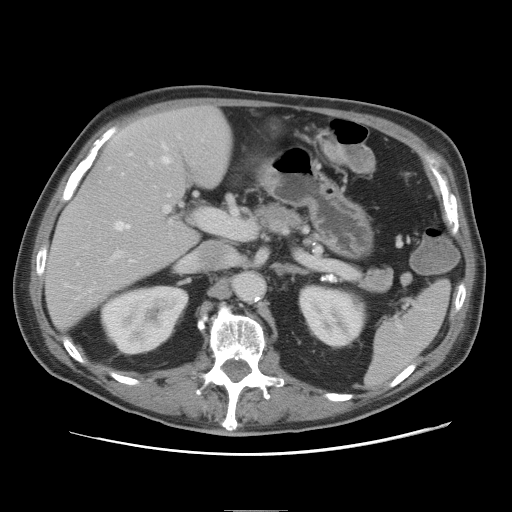 CT scan slice | Liver

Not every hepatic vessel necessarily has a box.
{"hepatic_vessel": [{"x1": 131, "y1": 260, "x2": 134, "y2": 262}, {"x1": 168, "y1": 194, "x2": 170, "y2": 196}, {"x1": 162, "y1": 157, "x2": 169, "y2": 163}, {"x1": 164, "y1": 206, "x2": 171, "y2": 212}, {"x1": 129, "y1": 153, "x2": 132, "y2": 155}, {"x1": 109, "y1": 167, "x2": 110, "y2": 169}, {"x1": 65, "y1": 283, "x2": 67, "y2": 286}, {"x1": 170, "y1": 220, "x2": 172, "y2": 222}, {"x1": 150, "y1": 162, "x2": 152, "y2": 164}, {"x1": 116, "y1": 222, "x2": 129, "y2": 230}, {"x1": 111, "y1": 251, "x2": 123, "y2": 261}, {"x1": 163, "y1": 144, "x2": 166, "y2": 148}, {"x1": 89, "y1": 290, "x2": 92, "y2": 292}]}